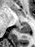

MR
The posterior hippocampus lies within (16,23,29,33).